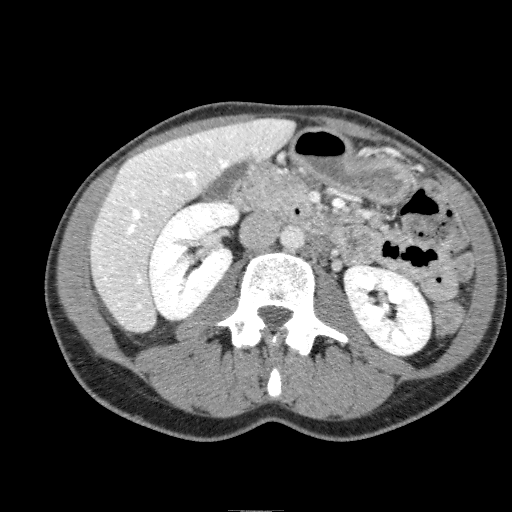 CT slice. Image size 512x512.

2 kidney regions are bounded by [345,266,430,354], [149,203,237,319]. The liver lies within [90,117,296,331].